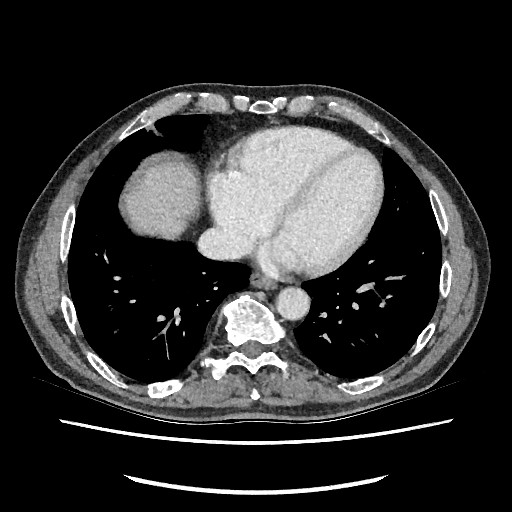 CT
Segmented structures:
• liver: (125, 162, 196, 238)